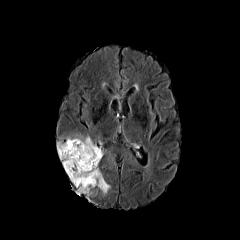
FLAIR MR.
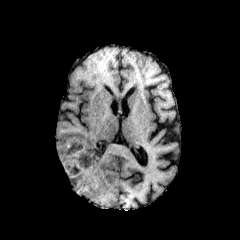
Same slice, T1-weighted MR.
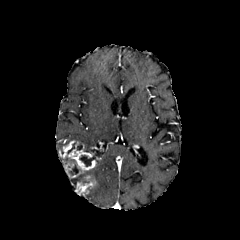
Post-contrast T1-weighted MR.
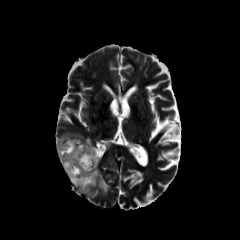
T2-weighted MR image of the same slice.
Brain
edema:
  - rect(65, 134, 102, 153)
  - rect(70, 167, 110, 194)
enhancing_tumor:
  - rect(76, 175, 97, 194)
  - rect(59, 141, 98, 178)
non-enhancing_tumor_core:
  - rect(68, 165, 79, 176)
  - rect(79, 150, 101, 166)
  - rect(67, 142, 82, 154)